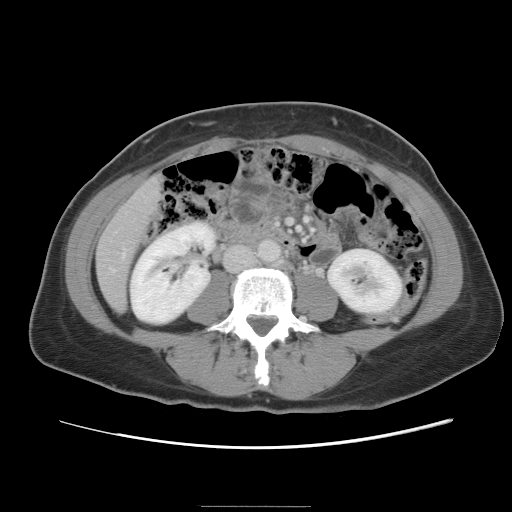
Image size 512x512; Abdomen; CT image

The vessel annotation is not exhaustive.
Hepatic vessel at [111,268,113,270], [122,251,124,255].